Slice 87/155
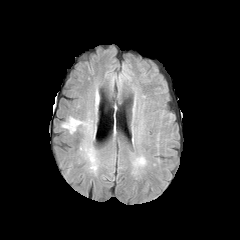
FLAIR MR image.
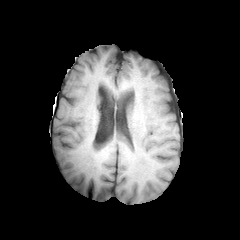
T1-weighted MR image of the same slice.
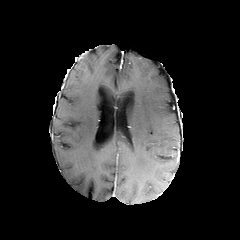
Post-contrast T1-weighted MRI.
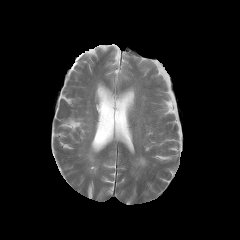
T2-weighted MR image of the same slice.
The edema lies within (133,156,146,168).